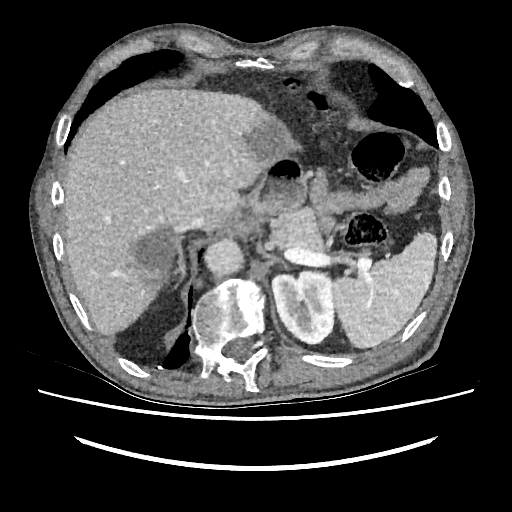 CT image
<segmentation>
  <kidney>(272, 272, 333, 343)</kidney>
  <focal_liver_lesion>(244, 115, 291, 161), (128, 225, 174, 290)</focal_liver_lesion>
  <liver>(64, 88, 278, 333), (284, 138, 299, 156)</liver>
</segmentation>